Slice 122/155, 240x240
FLAIR MR.
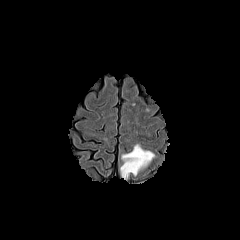
T1-weighted MR image.
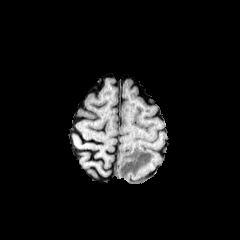
Post-contrast T1-weighted MR.
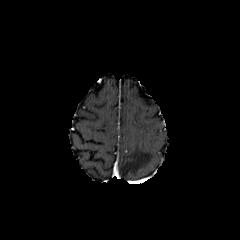
T2-weighted MR.
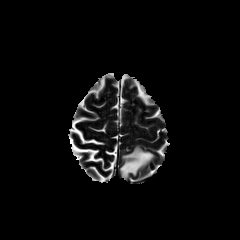
The edema is at x1=120 y1=144 x2=154 y2=180.